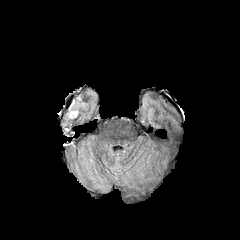
FLAIR MRI.
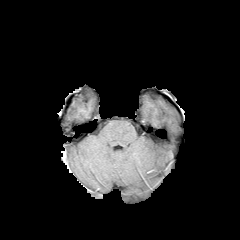
T1-weighted MR image.
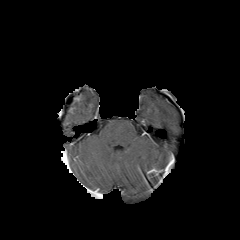
Post-contrast T1-weighted MR.
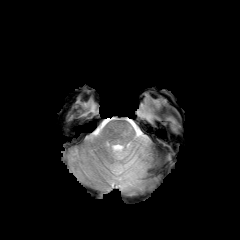
Same slice, T2-weighted magnetic resonance.
Head
{"edema": ["111:149:145:186", "68:110:78:118"]}